Slice 196 of 455. CT slice. 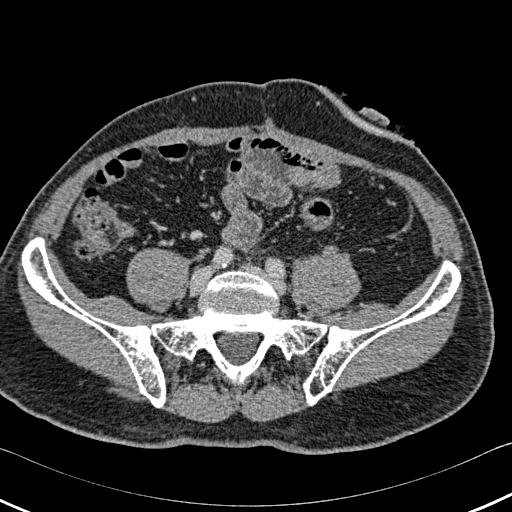

The bone appears at region(22, 238, 460, 407).